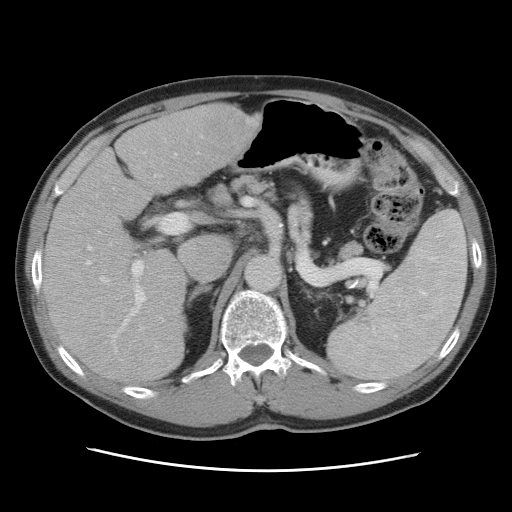

CT image; Liver

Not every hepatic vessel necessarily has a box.
Hepatic vessel: bounding box box=[132, 260, 143, 279]; box=[159, 316, 163, 322]; box=[109, 243, 111, 245]; box=[85, 261, 90, 265]; box=[110, 284, 145, 353]; box=[87, 246, 92, 250]; box=[199, 136, 202, 138]; box=[173, 154, 175, 157]; box=[98, 231, 100, 234]; box=[197, 152, 199, 154]; box=[100, 277, 108, 282].
Liver tumor: bounding box box=[208, 110, 246, 144].